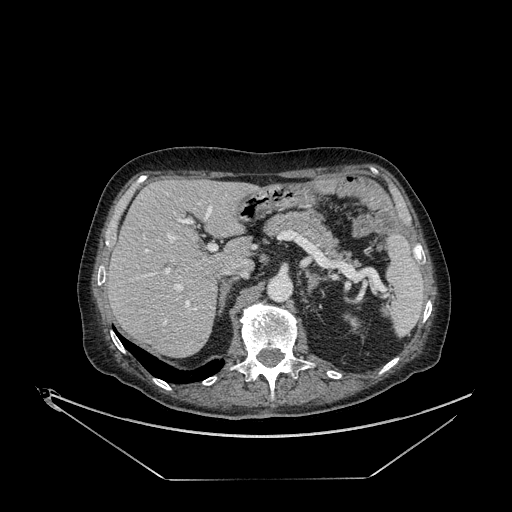
Image size 512x512, Computed tomography, Abdomen
Segmented structures:
* liver: <bbox>108, 180, 257, 357</bbox>